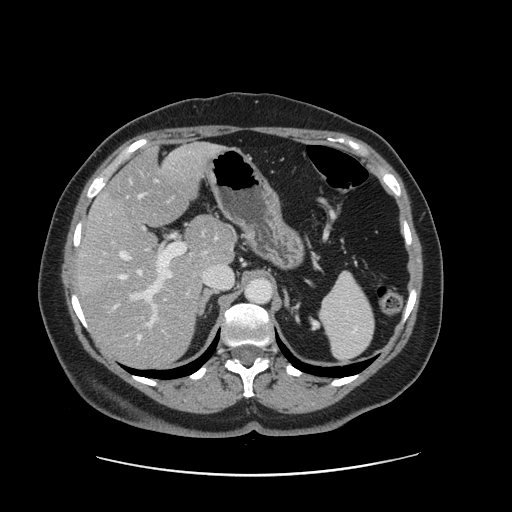

Image size 512x512. Abdomen. Computed tomography.

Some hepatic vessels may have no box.
Findings:
- hepatic vessel: box(147, 248, 149, 249); box(138, 270, 141, 274); box(114, 305, 117, 308); box(121, 251, 129, 258); box(147, 305, 156, 326); box(131, 284, 159, 301); box(138, 335, 141, 339); box(121, 275, 126, 278); box(167, 273, 171, 276)